Liver | 512x512 | CT image | Slice 545 of 574

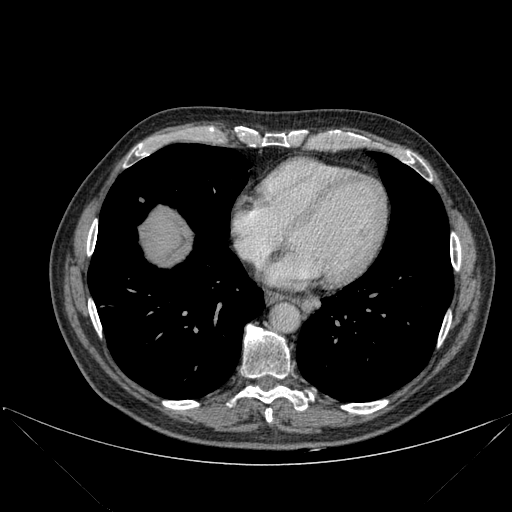
{"bone": ["box(88, 300, 101, 336)", "box(239, 126, 257, 133)", "box(438, 314, 451, 345)", "box(243, 325, 289, 378)", "box(235, 386, 307, 410)", "box(265, 408, 272, 421)", "box(406, 153, 413, 163)", "box(163, 400, 198, 409)", "box(341, 400, 387, 413)", "box(135, 144, 147, 156)", "box(262, 133, 289, 146)", "box(87, 219, 97, 255)", "box(450, 233, 460, 270)"], "liver": ["box(139, 206, 192, 263)"], "lung": ["box(88, 144, 263, 399)", "box(296, 152, 453, 401)"]}